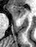

36x47; Medial temporal lobe; Magnetic resonance

Anterior hippocampus = <box>9,6,26,17</box>.